Slice index 99
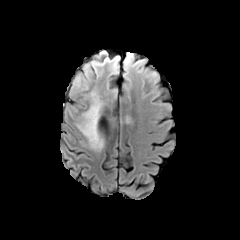
FLAIR MR image.
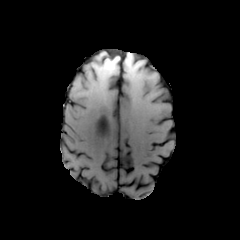
T1-weighted magnetic resonance of the same slice.
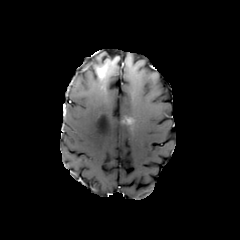
Post-contrast T1-weighted magnetic resonance.
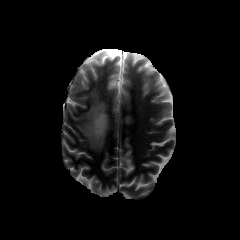
T2-weighted MRI of the same slice.
The non-enhancing tumor core lies within region(84, 54, 118, 76). The enhancing tumor is at region(105, 58, 117, 67). 3 edema regions are bounded by region(122, 56, 147, 77); region(77, 64, 95, 89); region(76, 90, 103, 150).